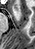

Image size 35x49, Hippocampus, Magnetic resonance
The anterior hippocampus is at box(14, 5, 17, 9).